CT 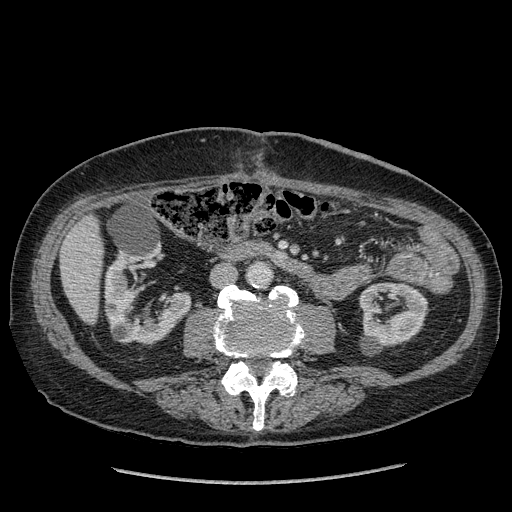
{"kidney": ["bbox=[360, 283, 427, 345]", "bbox=[105, 252, 190, 342]"], "liver": ["bbox=[60, 215, 102, 324]"]}